FLAIR MR.
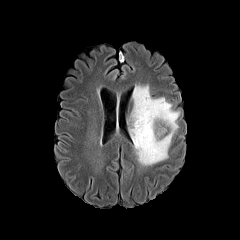
T1-weighted MRI.
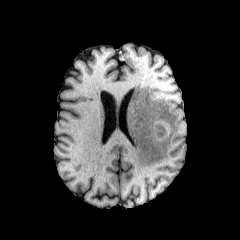
Post-contrast T1-weighted magnetic resonance.
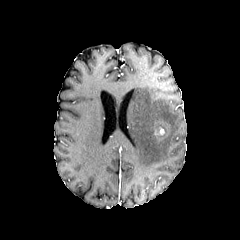
T2-weighted MR image.
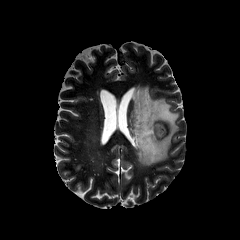
Head
non-enhancing_tumor_core:
  - 153,120,171,141
edema:
  - 129,85,178,165